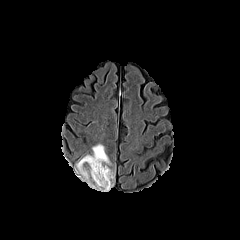
FLAIR MRI.
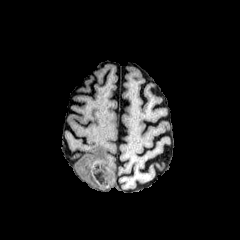
T1-weighted MR.
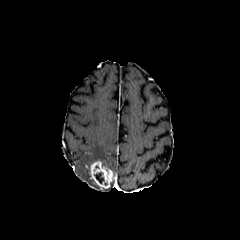
Post-contrast T1-weighted MRI.
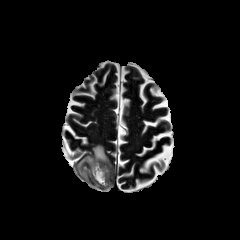
T2-weighted magnetic resonance.
Brain
The enhancing tumor lies within bbox=[88, 161, 114, 188]. The edema lies within bbox=[76, 145, 110, 179]. The non-enhancing tumor core is located at bbox=[93, 172, 107, 185].